Field of view 400 mm wide, 0.70 mm slice spacing; Computed tomography; 512x512

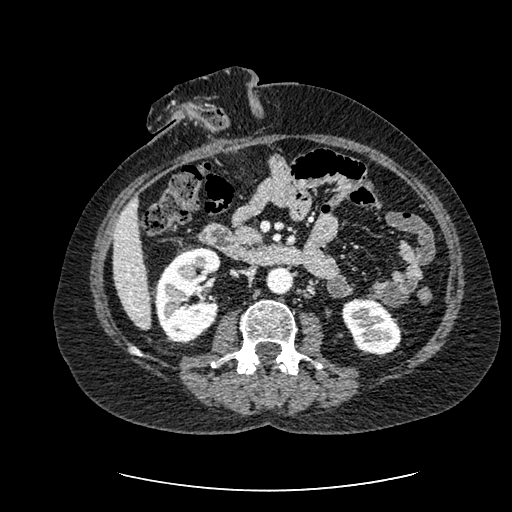
kidney: [343, 299, 400, 353], [156, 248, 219, 341] | liver: [114, 197, 150, 328]